512x512. CT. Thorax. Image width 434 mm.
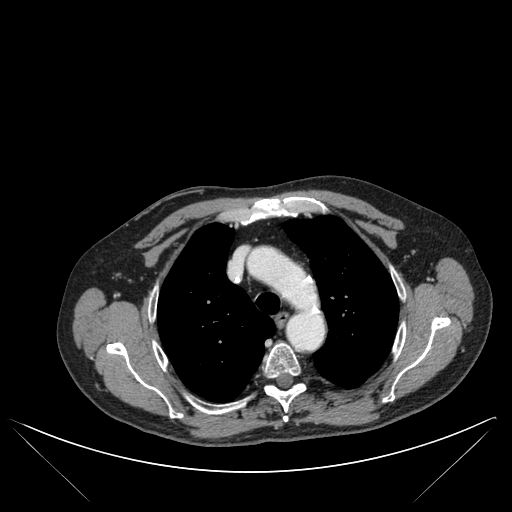
bone: (393,323,405,357), (148,290,157,320), (391,269,403,297), (242,197,325,224), (383,317,450,401), (153,341,167,370), (264,343,299,377), (192,400,245,414), (106,342,182,417), (265,384,305,411) | lung: (282,216,398,388), (157,223,279,401)